Liver | Field of view 412x412 mm | CT scan slice | Slice 25 of 30
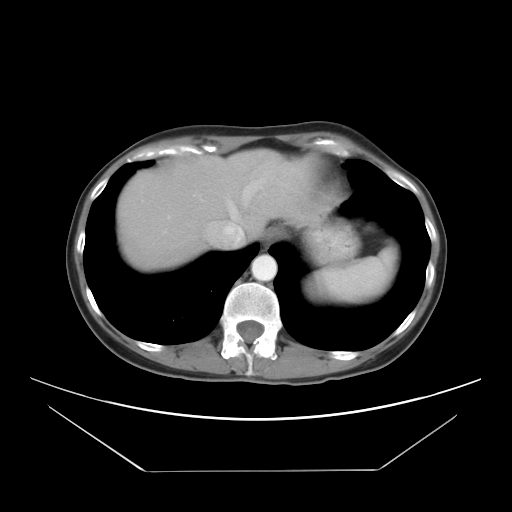
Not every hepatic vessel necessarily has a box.
{
  "hepatic_vessel": [
    "rect(242, 180, 261, 204)",
    "rect(226, 199, 238, 217)",
    "rect(193, 193, 198, 195)",
    "rect(208, 221, 216, 230)",
    "rect(167, 215, 169, 217)",
    "rect(264, 170, 273, 177)"
  ]
}